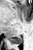 MRI slice, Image size 33x50
<segmentation>
  <posterior_hippocampus>(x1=10, y1=37, x2=22, y2=43)</posterior_hippocampus>
</segmentation>